CT image | Liver

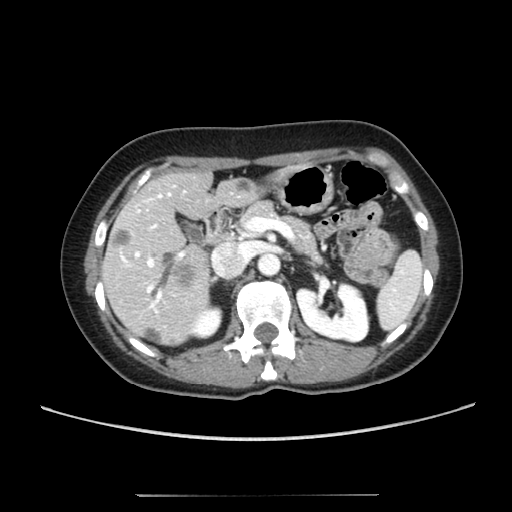
Liver lesion at (234, 179, 253, 191), (160, 251, 175, 266), (143, 328, 161, 344), (173, 254, 195, 287), (112, 230, 129, 244).
Liver at (101, 165, 299, 345).
Kidney at (297, 285, 367, 340), (193, 311, 219, 335).